Brain
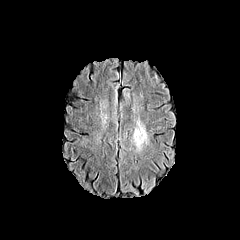
FLAIR magnetic resonance.
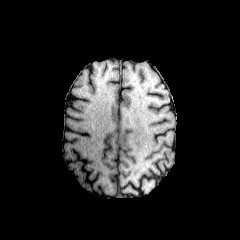
T1-weighted MRI of the same slice.
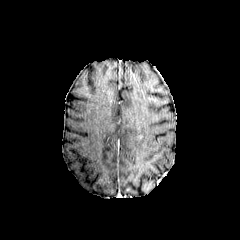
Post-contrast T1-weighted MRI of the same slice.
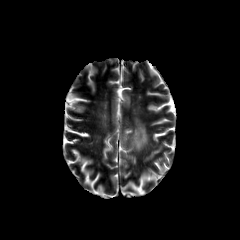
T2-weighted magnetic resonance of the same slice.
The edema appears at box=[133, 125, 148, 148].